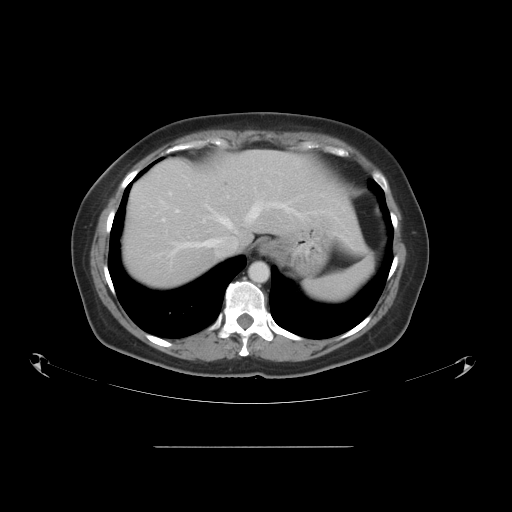

Abdomen, CT
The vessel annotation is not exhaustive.
{"hepatic_vessel": ["left=161, top=218, right=165, bottom=220", "left=169, top=192, right=171, bottom=193", "left=160, top=200, right=167, bottom=208", "left=202, top=204, right=237, bottom=233", "left=268, top=181, right=271, bottom=184", "left=154, top=236, right=236, bottom=262", "left=344, top=237, right=351, bottom=240", "left=254, top=187, right=255, bottom=188", "left=243, top=200, right=340, bottom=225", "left=175, top=208, right=179, bottom=211"]}